Slice 89/155; Head
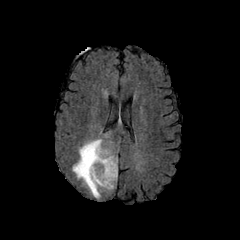
FLAIR MR image.
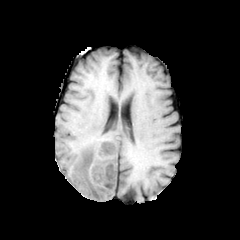
T1-weighted magnetic resonance.
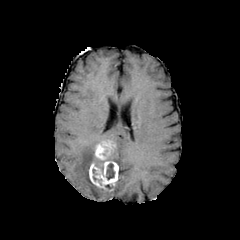
Post-contrast T1-weighted MR image.
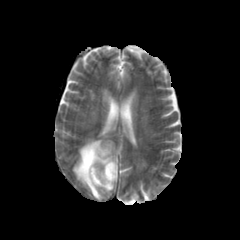
Same slice, T2-weighted magnetic resonance.
{"edema": ["bbox=[72, 139, 105, 197]"], "non-enhancing_tumor_core": ["bbox=[107, 163, 114, 179]"], "enhancing_tumor": ["bbox=[89, 141, 117, 191]"]}